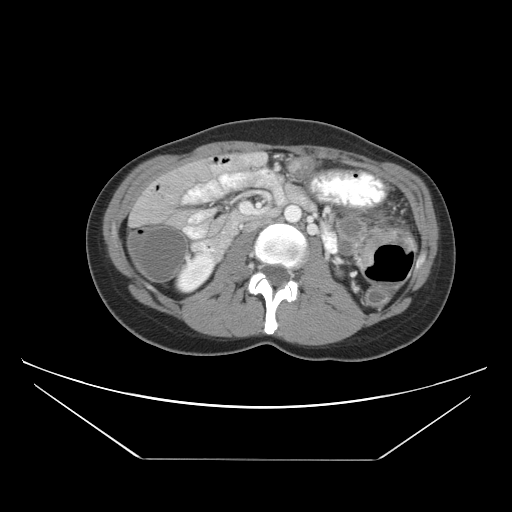

CT slice
colon tumor: <box>357,226,416,268</box>